Slice 88 of 155
FLAIR MRI.
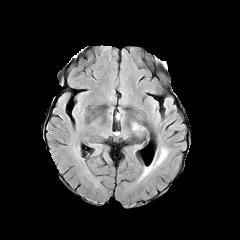
T1-weighted MR.
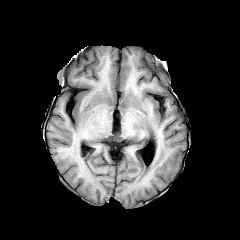
Post-contrast T1-weighted MRI.
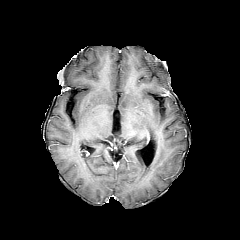
T2-weighted MR image.
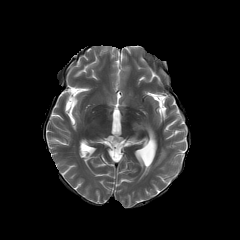
2 edema regions are located at x1=132, y1=123, x2=144, y2=130; x1=139, y1=146, x2=168, y2=179.